Image size 240x240; Brain; Slice 68/155
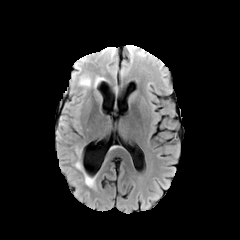
FLAIR magnetic resonance.
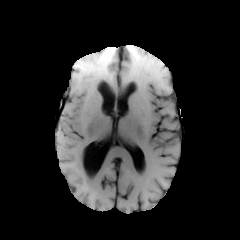
T1-weighted MRI.
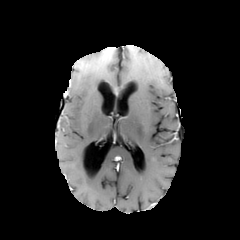
Same slice, post-contrast T1-weighted MR.
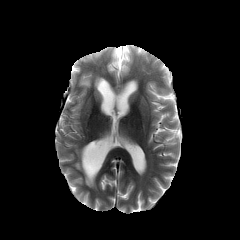
T2-weighted MR image.
Annotated regions:
• edema: (93,76,103,87), (108,50,117,69), (84,173,95,187), (79,74,91,86)